Image size 512x512, CT 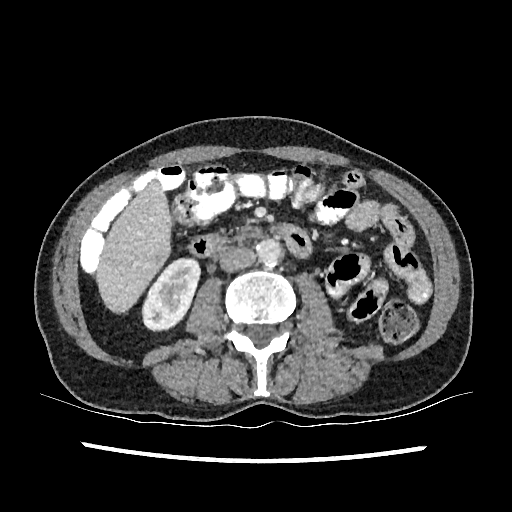 Liver = (x1=98, y1=179, x2=169, y2=311).
Kidney = (x1=143, y1=259, x2=199, y2=329).